512x512 px; Abdomen; Slice index 227; Computed tomography

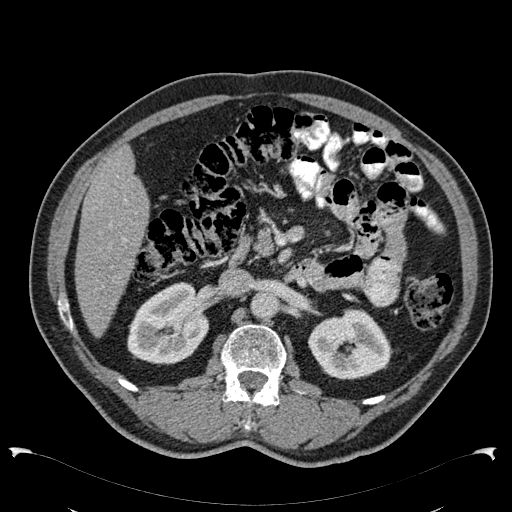 <segmentation>
  <kidney>{"x1": 308, "y1": 309, "x2": 391, "y2": 378}, {"x1": 127, "y1": 282, "x2": 212, "y2": 363}</kidney>
  <liver>{"x1": 76, "y1": 144, "x2": 149, "y2": 337}</liver>
</segmentation>